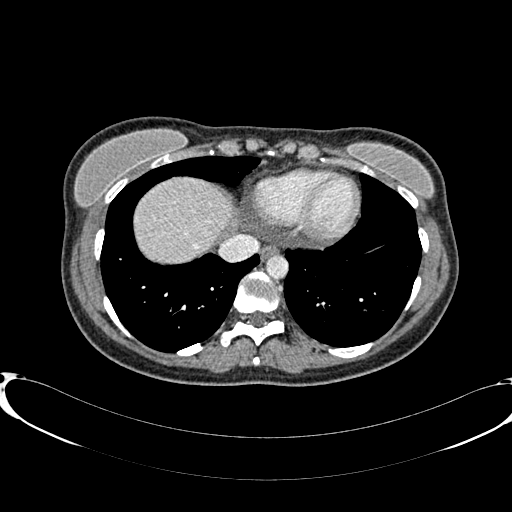

CT slice. Abdomen. 512x512 px.
Liver: <bbox>134, 178, 232, 262</bbox>.